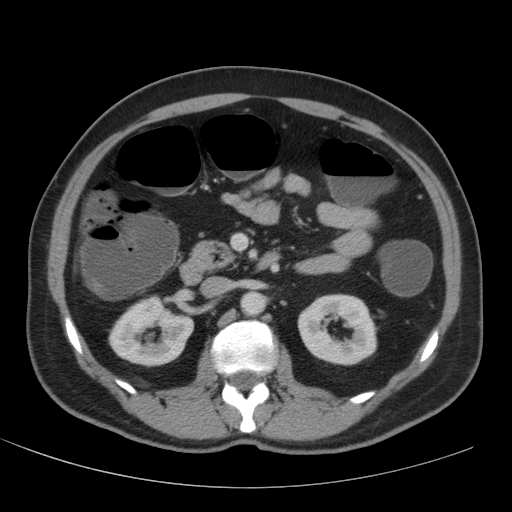 Image size 512x512. Computed tomography.
2 kidney regions appear at box=[109, 296, 193, 365]; box=[298, 294, 376, 364].